CT
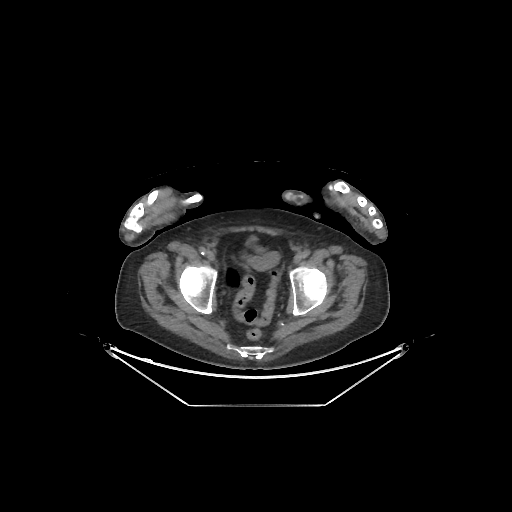 Bone = bbox(124, 190, 158, 231); bbox(329, 182, 382, 228); bbox(290, 266, 327, 315); bbox(236, 347, 272, 358); bbox(183, 194, 201, 203); bbox(179, 265, 216, 313).